Image width 418 mm, Slice 62 of 111, CT image 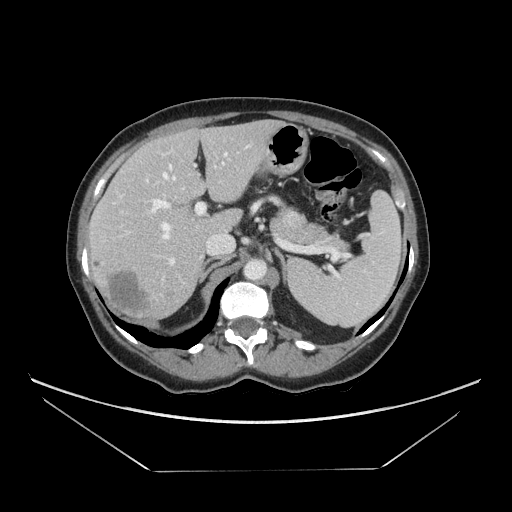 Pancreatic tumor — (x1=282, y1=209, x2=307, y2=230).
Pancreas — (x1=271, y1=206, x2=347, y2=253).